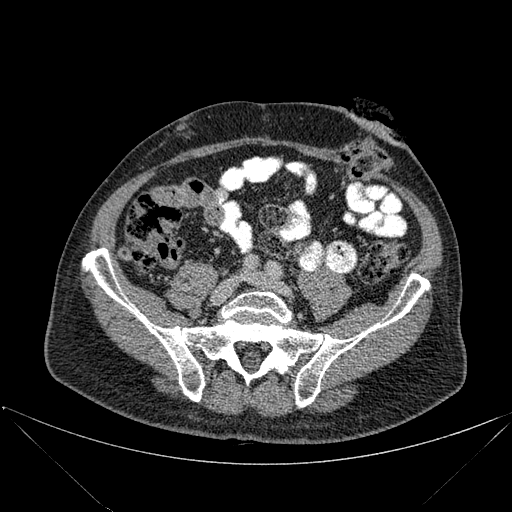 CT slice

The bone is at 82,248,429,407.